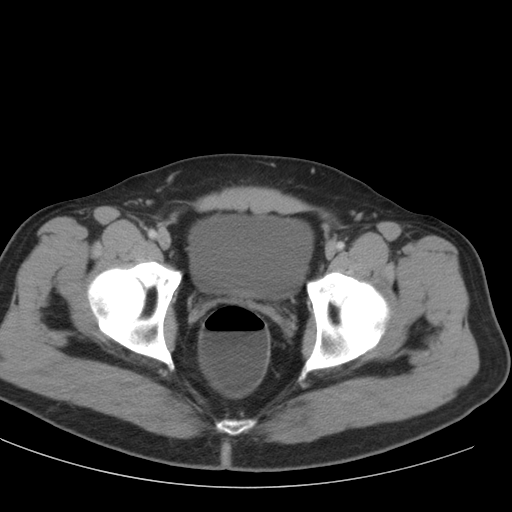

Pelvis. CT slice. The urinary bladder appears at bbox(187, 209, 312, 300).